FLAIR MR image.
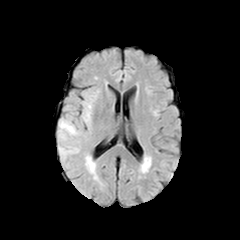
T1-weighted MR.
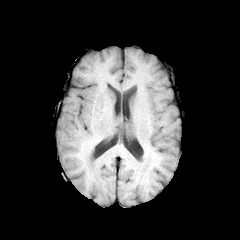
Post-contrast T1-weighted MR.
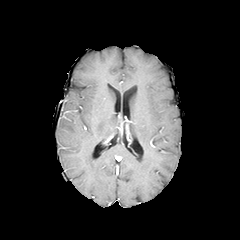
T2-weighted MR image.
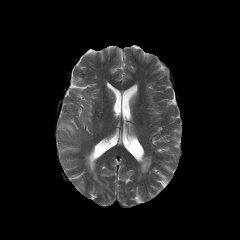
Edema — x1=58, y1=118, x2=81, y2=140; x1=82, y1=95, x2=93, y2=127; x1=58, y1=144, x2=79, y2=157.